512x512; Slice 512 of 896; CT slice

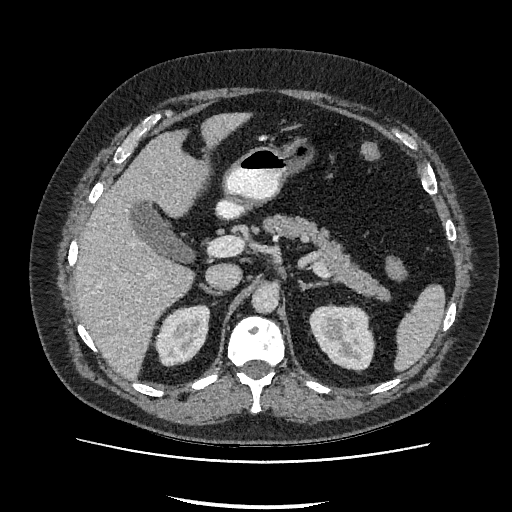

{"kidney": ["[157,306,208,364]", "[310,307,372,368]"], "liver": ["[76,130,206,379]", "[203,113,249,146]"]}